CT image; Liver 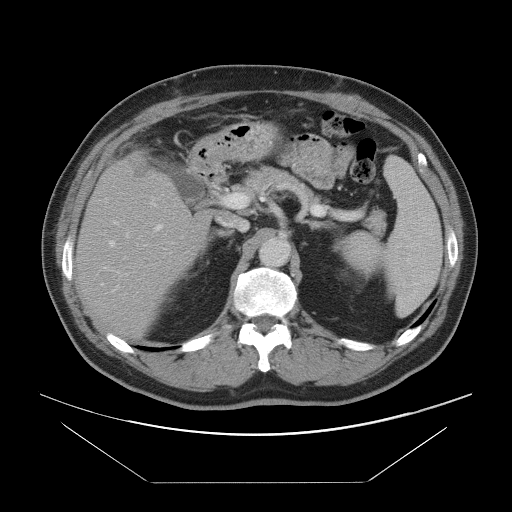

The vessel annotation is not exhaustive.
{"hepatic_vessel": ["(152, 198, 155, 205)", "(114, 287, 116, 290)", "(155, 225, 162, 229)", "(115, 221, 118, 223)"], "liver_tumor": ["(135, 168, 149, 176)"]}